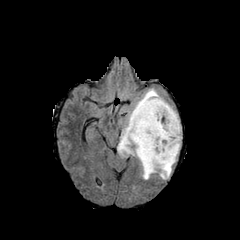
FLAIR MR.
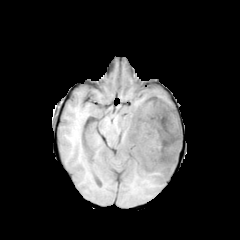
T1-weighted magnetic resonance of the same slice.
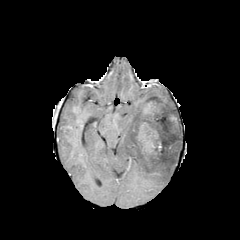
Post-contrast T1-weighted MR of the same slice.
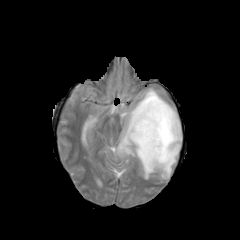
T2-weighted MR image.
Image size 240x240
non-enhancing_tumor_core:
  - [137, 94, 178, 158]
enhancing_tumor:
  - [143, 102, 155, 114]
  - [138, 123, 161, 151]
edema:
  - [117, 88, 181, 179]